FLAIR MR.
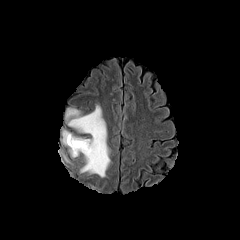
T1-weighted MRI.
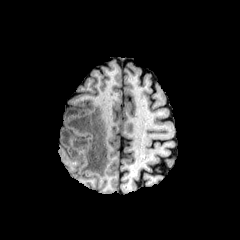
Post-contrast T1-weighted MRI.
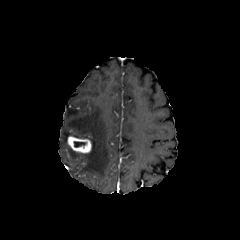
T2-weighted magnetic resonance.
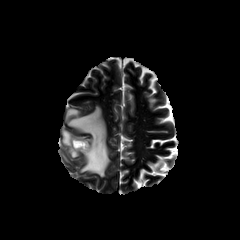
240x240
Edema — l=69, t=149, r=77, b=157; l=65, t=105, r=111, b=178; l=61, t=128, r=71, b=145.
Enhancing tumor — l=66, t=133, r=92, b=155.
Non-enhancing tumor core — l=73, t=141, r=85, b=147.